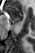
Hippocampus, MR image, 35x53
Anterior hippocampus at [6, 5, 22, 20].
Posterior hippocampus at [14, 21, 20, 23].